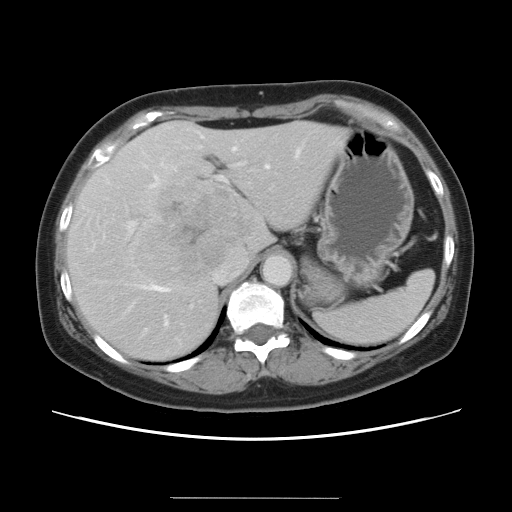
Computed tomography.

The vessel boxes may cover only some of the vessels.
The most prominent 15 hepatic vessel regions (of 16) are located at region(143, 165, 145, 167); region(265, 165, 268, 168); region(198, 146, 201, 148); region(197, 132, 202, 138); region(127, 306, 131, 310); region(234, 163, 244, 165); region(295, 149, 299, 156); region(141, 286, 168, 291); region(164, 316, 167, 324); region(216, 176, 226, 181); region(154, 216, 158, 218); region(152, 177, 157, 187); region(232, 147, 235, 151); region(127, 221, 134, 234); region(87, 243, 94, 251). The liver tumor is located at region(133, 180, 253, 287).